Medial temporal lobe, MRI slice, Slice 7 of 36, 36x47

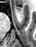 Anterior hippocampus = 15, 7, 20, 11.